MRI slice; Cardiac; Slice 62/130 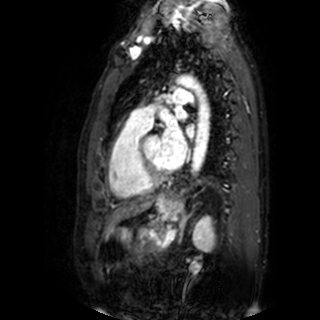

3 left atrium regions are located at [186,124,194,136], [176,110,187,119], [162,121,187,167].